Head
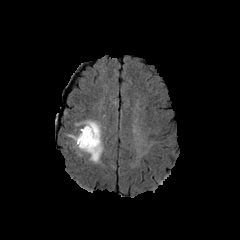
FLAIR MRI.
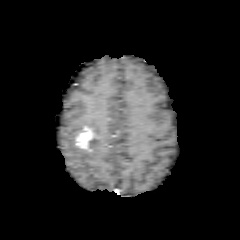
T1-weighted MRI.
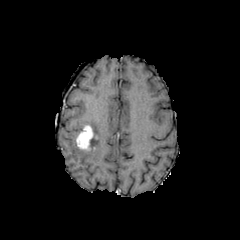
Post-contrast T1-weighted MR of the same slice.
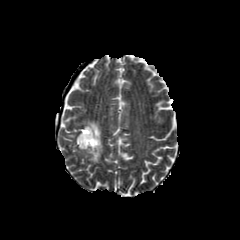
T2-weighted MR image of the same slice.
edema:
  - (x1=78, y1=120, x2=102, y2=162)
  - (x1=68, y1=128, x2=82, y2=146)
enhancing_tumor:
  - (x1=76, y1=124, x2=93, y2=150)